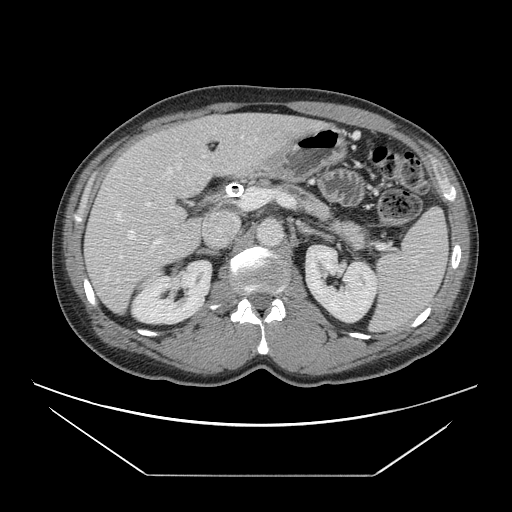 CT

Pancreas: (x1=277, y1=184, x2=364, y2=250).